CT scan slice, Slice 24/93

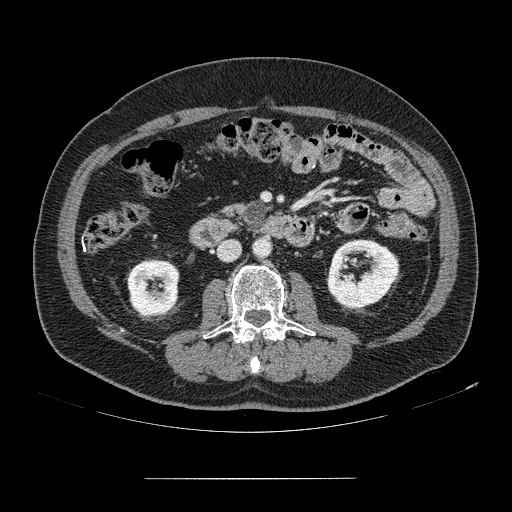

pancreas:
  - (left=220, top=199, right=267, bottom=233)
pancreatic_tumor:
  - (left=245, top=202, right=265, bottom=230)